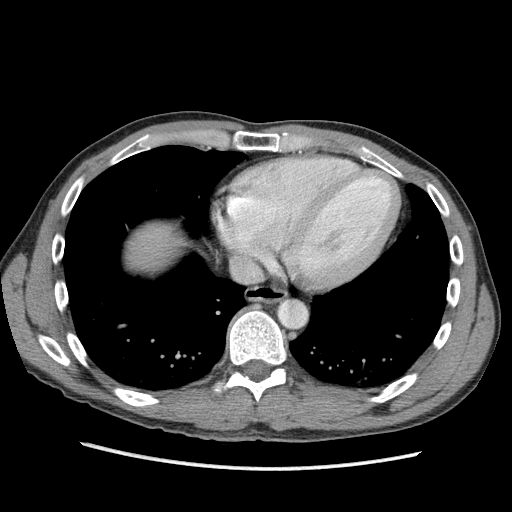 Computed tomography. Liver.
<segmentation>
  <liver>125,223,187,271</liver>
</segmentation>